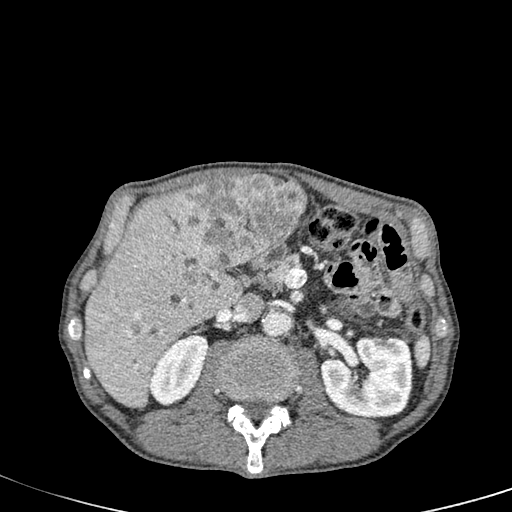
CT scan slice

Focal liver lesion — <bbox>184, 269, 208, 284</bbox>, <bbox>184, 175, 306, 270</bbox>.
Kidney — <bbox>321, 339, 411, 416</bbox>, <bbox>149, 336, 207, 404</bbox>.
Liver — <bbox>85, 190, 240, 407</bbox>.